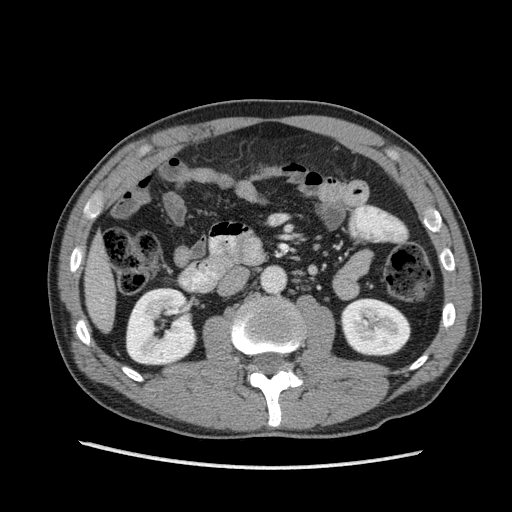 CT, Abdomen
kidney:
  - bbox(342, 299, 409, 354)
  - bbox(127, 289, 194, 363)
liver:
  - bbox(83, 231, 115, 332)